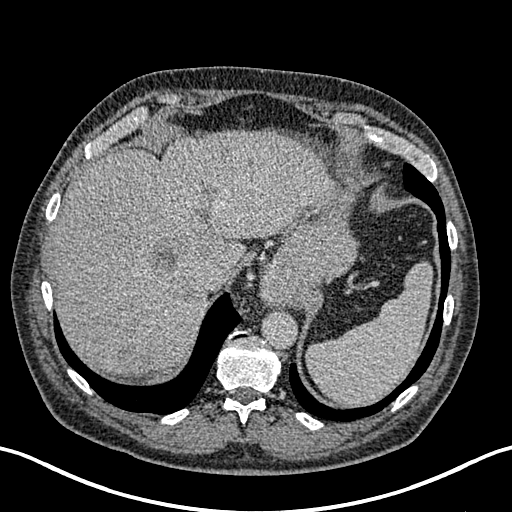 Computed tomography. Abdomen.
Annotated regions:
- liver: (x1=50, y1=130, x2=322, y2=375)
- hepatic lesion: (x1=148, y1=236, x2=215, y2=278), (x1=248, y1=158, x2=256, y2=168), (x1=166, y1=280, x2=203, y2=303), (x1=115, y1=344, x2=135, y2=370), (x1=189, y1=205, x2=212, y2=228)